FLAIR MR.
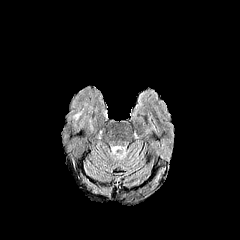
T1-weighted MR image.
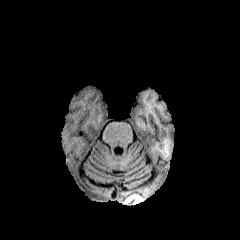
Post-contrast T1-weighted MRI.
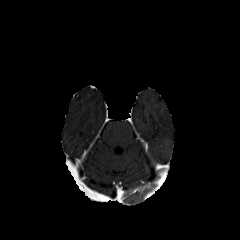
T2-weighted magnetic resonance.
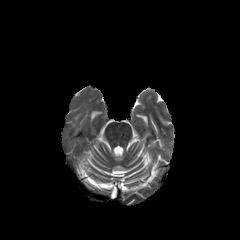
240x240. Head.
Edema = [72, 109, 83, 123].